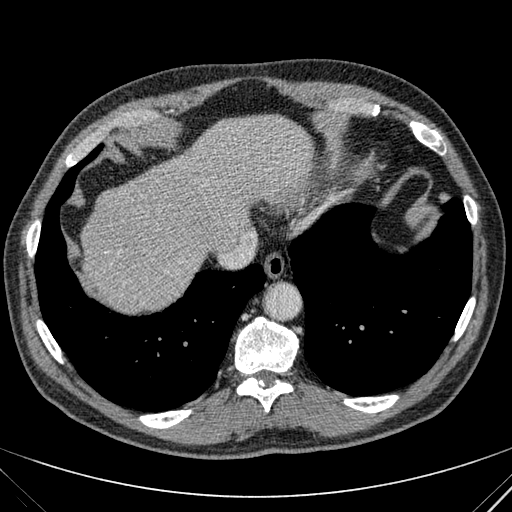

Computed tomography, 512x512

The liver is at left=81, top=115, right=312, bottom=311.